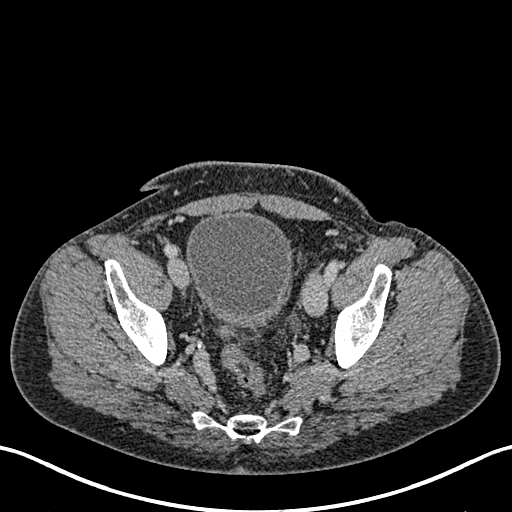

CT.
{"urinary_bladder": ["(left=186, top=215, right=292, bottom=330)"]}